FLAIR MR.
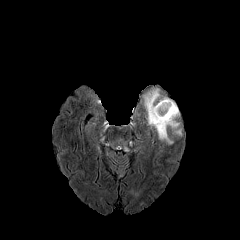
T1-weighted MRI.
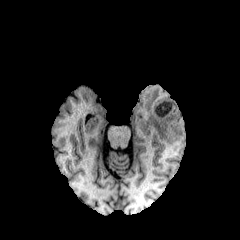
Post-contrast T1-weighted magnetic resonance.
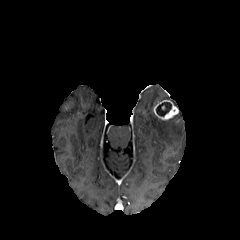
T2-weighted magnetic resonance.
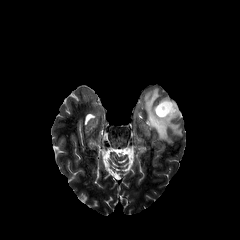
240x240 px
The non-enhancing tumor core is bounded by region(155, 102, 172, 116). The enhancing tumor is at region(153, 100, 178, 121). The edema is bounded by region(142, 88, 182, 144).